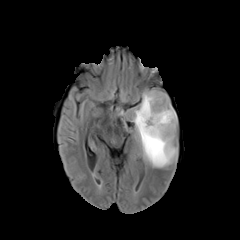
FLAIR MRI.
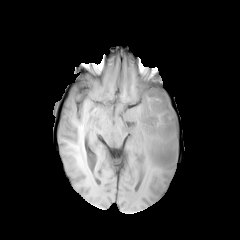
T1-weighted MR of the same slice.
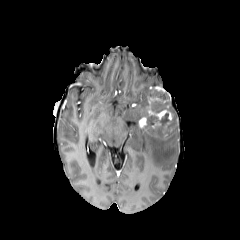
Post-contrast T1-weighted MRI of the same slice.
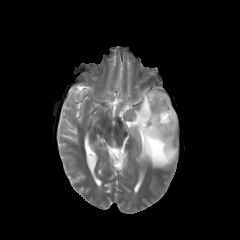
T2-weighted MR of the same slice.
Head
The edema appears at rect(116, 88, 178, 169). The non-enhancing tumor core appears at rect(139, 87, 173, 132). 2 enhancing tumor regions are located at rect(139, 117, 146, 127); rect(148, 109, 171, 119).